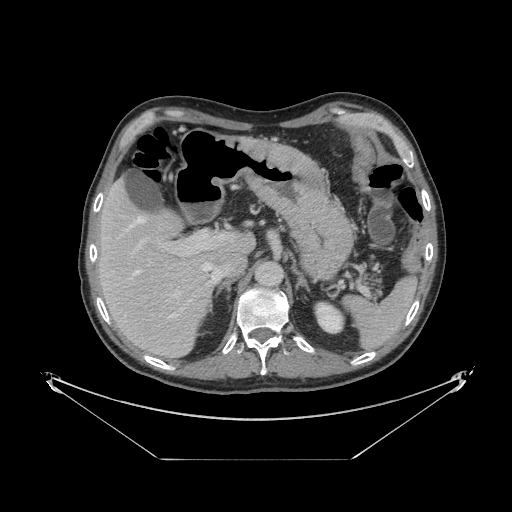

CT slice. Abdomen.
<segmentation>
  <pancreas>(x1=360, y1=271, x2=382, y2=297)</pancreas>
</segmentation>